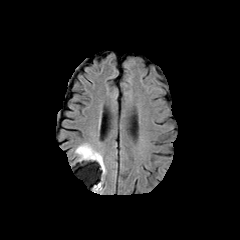
FLAIR MRI.
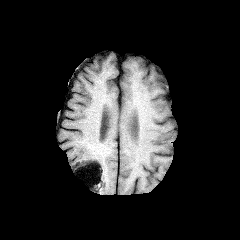
T1-weighted magnetic resonance.
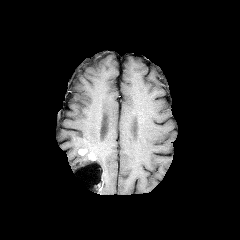
Post-contrast T1-weighted MR image of the same slice.
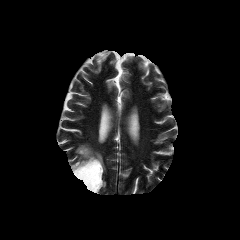
Same slice, T2-weighted magnetic resonance.
Edema: [75,143,106,179].
Non-enhancing tumor core: [88,158,101,169].
Enhancing tumor: [78,148,96,159].